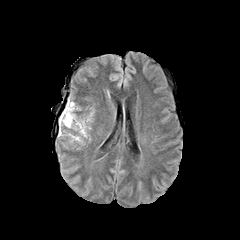
FLAIR magnetic resonance.
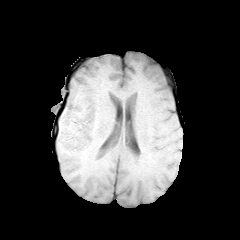
Same slice, T1-weighted MRI.
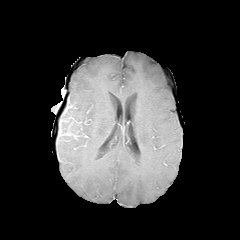
Post-contrast T1-weighted MRI.
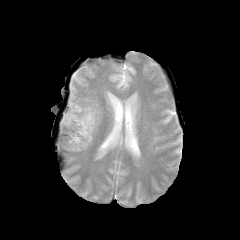
T2-weighted magnetic resonance.
Brain.
Edema — 59,98,91,142.